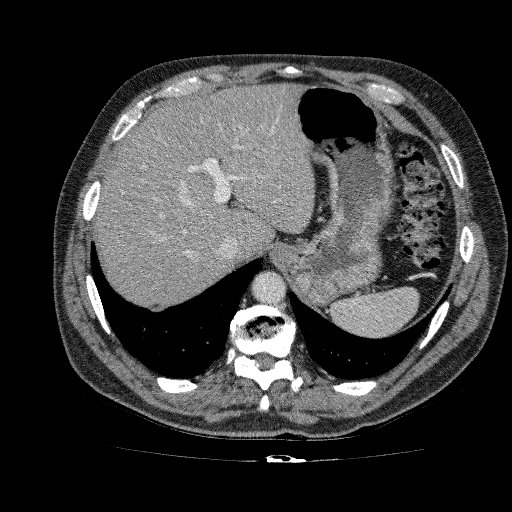

CT. Abdomen.

The liver is located at 91 83 313 308.